CT; Liver 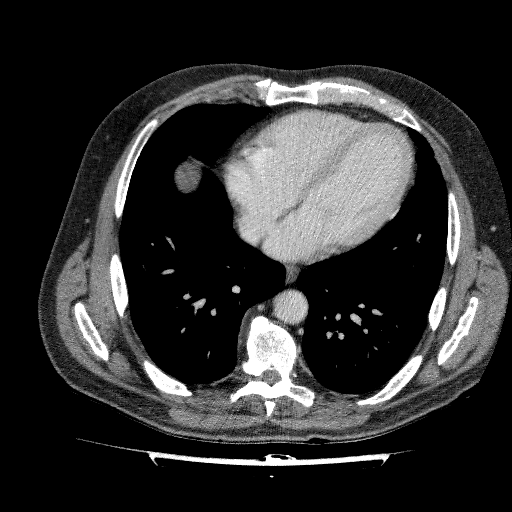

<segmentation>
  <liver>183,173,194,184</liver>
</segmentation>